FLAIR magnetic resonance.
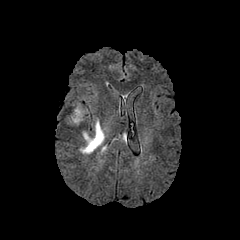
T1-weighted MR image.
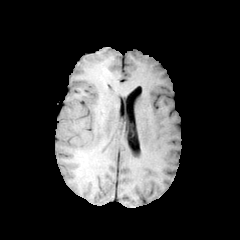
Post-contrast T1-weighted magnetic resonance.
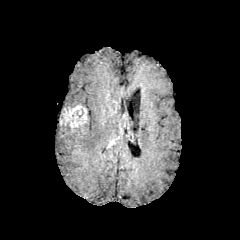
T2-weighted MRI.
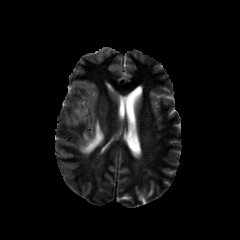
Head.
edema:
  - (x1=79, y1=119, x2=105, y2=155)
enhancing_tumor:
  - (x1=73, y1=105, x2=86, y2=112)
non-enhancing_tumor_core:
  - (x1=59, y1=108, x2=87, y2=125)